CT slice; Slice 360 of 588; Liver

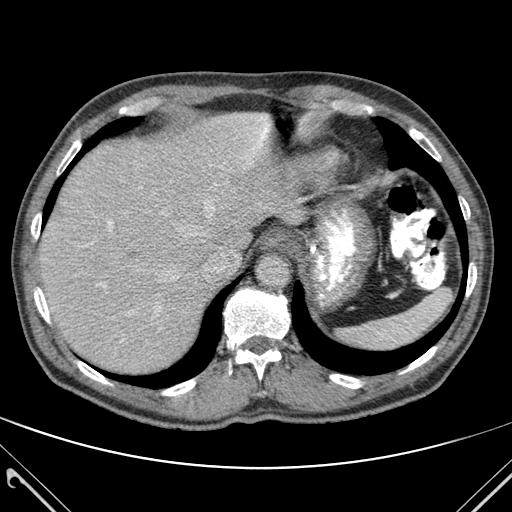
5 lung regions are bounded by region(375, 117, 467, 267); region(69, 117, 139, 169); region(291, 278, 464, 374); region(105, 279, 238, 388); region(43, 175, 65, 221). The hepatic lesion lies within region(230, 174, 238, 184). The liver lies within region(40, 113, 304, 374). 12 bone regions are located at region(235, 349, 280, 379); region(402, 347, 436, 372); region(330, 374, 360, 388); region(57, 141, 80, 174); region(78, 361, 108, 383); region(163, 380, 195, 395); region(466, 263, 476, 295); region(460, 198, 469, 218); region(34, 288, 49, 322); region(224, 288, 289, 349); region(31, 214, 41, 238); region(410, 129, 440, 160).